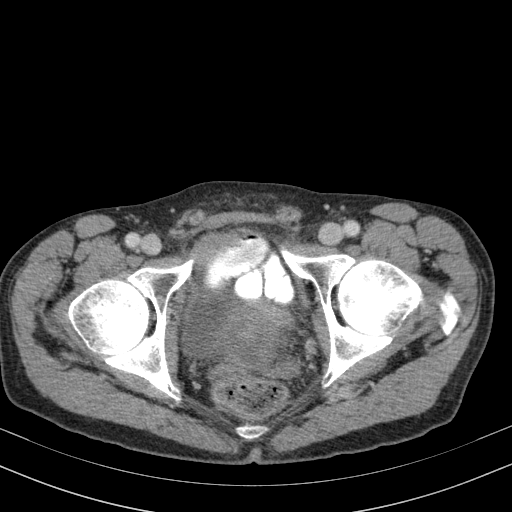

Lower abdomen | CT scan slice
2 urinary bladder regions are bounded by 176:279:287:373, 191:234:234:265.